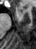
Image size 36x49; MR image
<segmentation>
  <anterior_hippocampus>bbox(18, 9, 22, 12)</anterior_hippocampus>
</segmentation>